Slice index 80; Field of view 346 mm wide, 1.50 mm slice spacing; CT; Liver
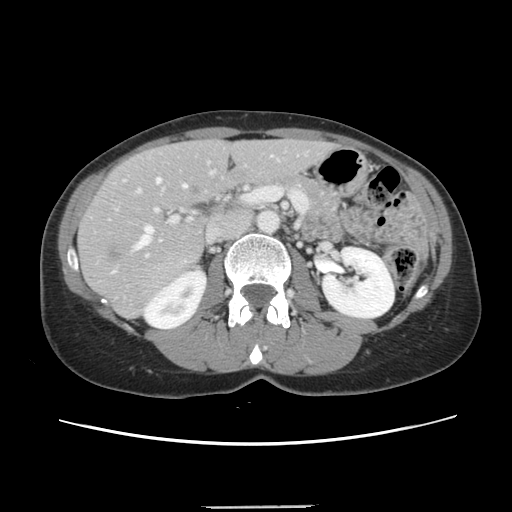

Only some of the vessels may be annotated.
Hepatic vessel = box(156, 178, 160, 182); box(136, 188, 140, 192); box(188, 218, 190, 219); box(170, 216, 177, 222); box(183, 185, 185, 187); box(210, 170, 213, 173); box(135, 226, 151, 248); box(154, 208, 157, 210); box(271, 155, 272, 156).